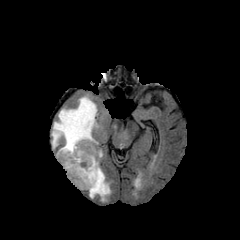
FLAIR magnetic resonance.
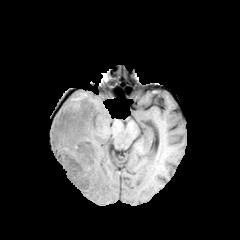
T1-weighted magnetic resonance.
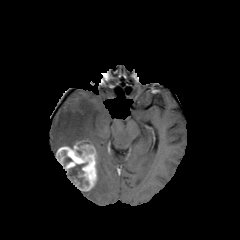
Post-contrast T1-weighted MR image.
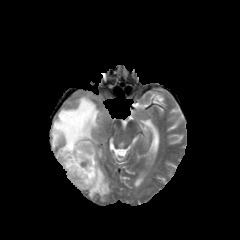
T2-weighted MR.
Head.
enhancing tumor: <bbox>55, 141, 97, 190</bbox> | non-enhancing tumor core: <bbox>69, 164, 85, 184</bbox> | edema: <bbox>51, 95, 111, 201</bbox>